Image width 380 mm | CT scan slice | Liver
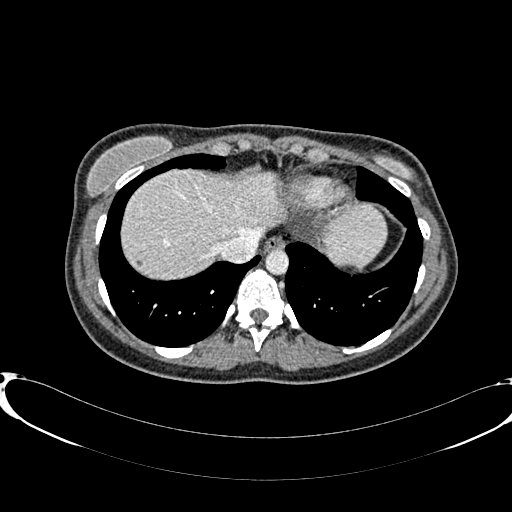
Liver — 325,205,385,266; 122,170,284,278.